240x240.
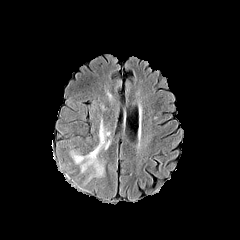
FLAIR magnetic resonance.
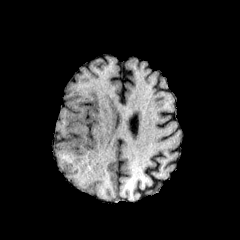
T1-weighted MR of the same slice.
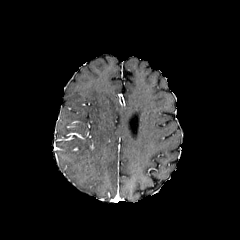
Post-contrast T1-weighted MR.
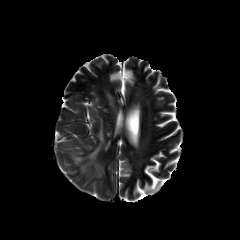
Same slice, T2-weighted MRI.
Edema at <bbox>71, 117, 105, 176</bbox>.